Image size 512x512. Slice 71 of 689. CT.

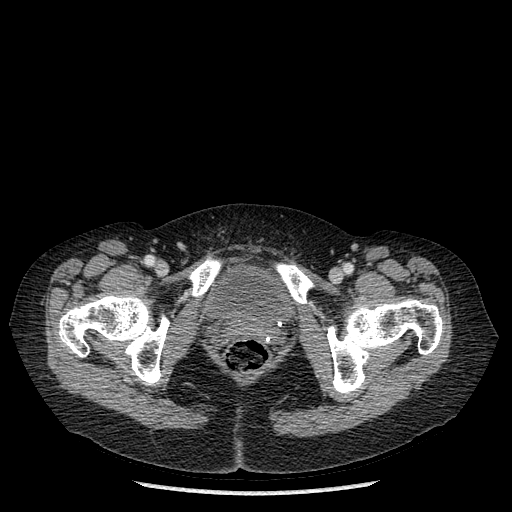
Annotated regions:
• urinary bladder: 195 261 299 340
• bone: 275 264 314 303, 57 291 169 385, 327 299 443 396, 189 257 221 296